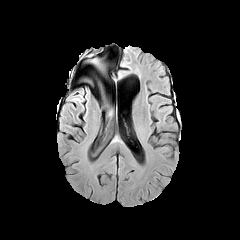
FLAIR MRI.
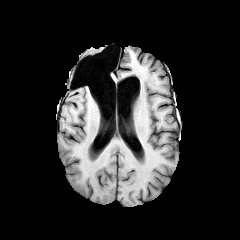
T1-weighted MR image.
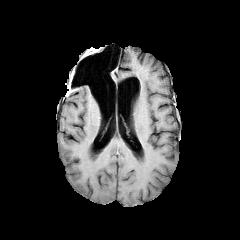
Same slice, post-contrast T1-weighted MR image.
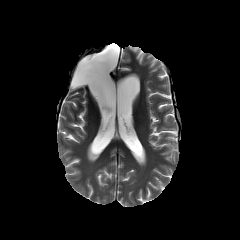
T2-weighted MRI of the same slice.
Head
2 edema regions are bounded by <bbox>88, 54, 100, 64</bbox>, <bbox>103, 102, 111, 113</bbox>.